Abdomen; CT; Slice 25 of 135
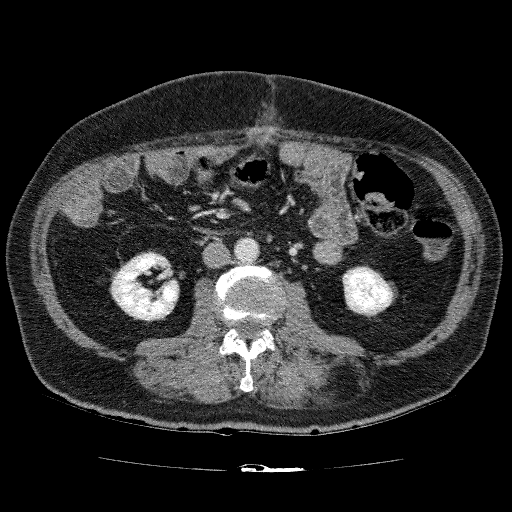

Segmented structures:
- kidney: 343 267 392 315, 111 252 178 320